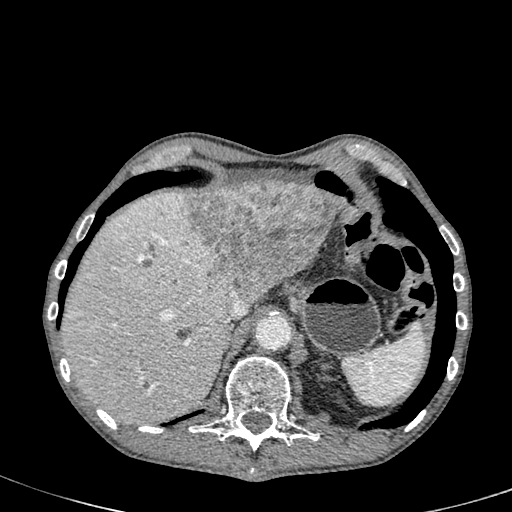

Abdomen | CT scan slice | 512x512 px
Hepatic lesion: box=[185, 182, 338, 302].
Liver: box=[61, 192, 239, 424]; box=[337, 198, 343, 209].